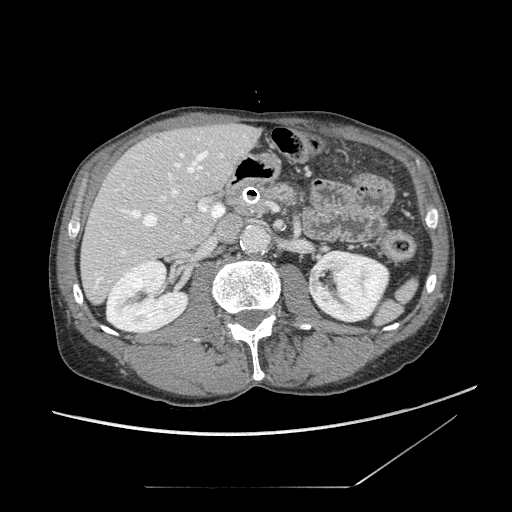 CT

- pancreas: 267,186,298,205
- pancreatic tumor: 265,188,274,198